CT | Slice 67/92 | Image width 446 mm
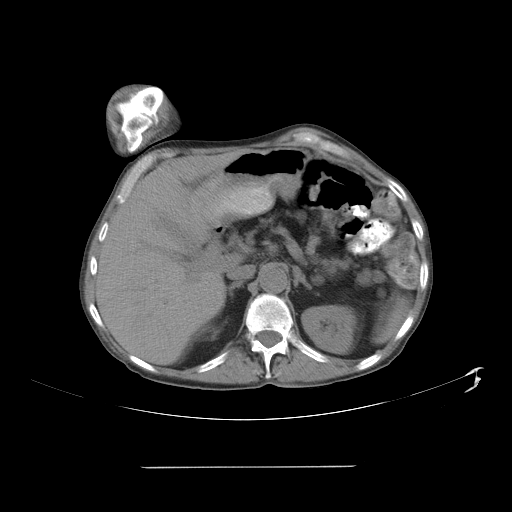 Spleen at [373,293,408,341].